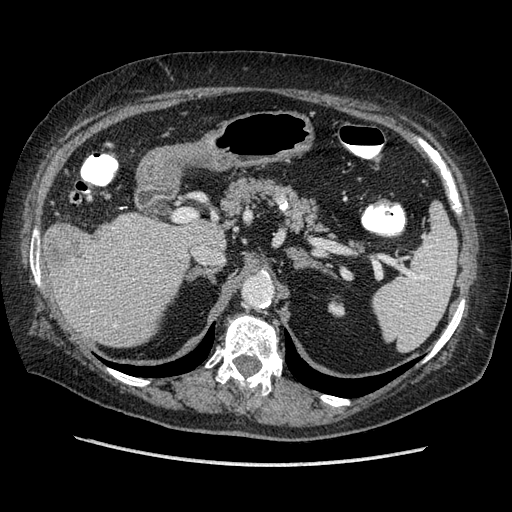 Abdomen; CT scan slice
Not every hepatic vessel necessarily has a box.
The liver tumor appears at left=45, top=223, right=91, bottom=261.